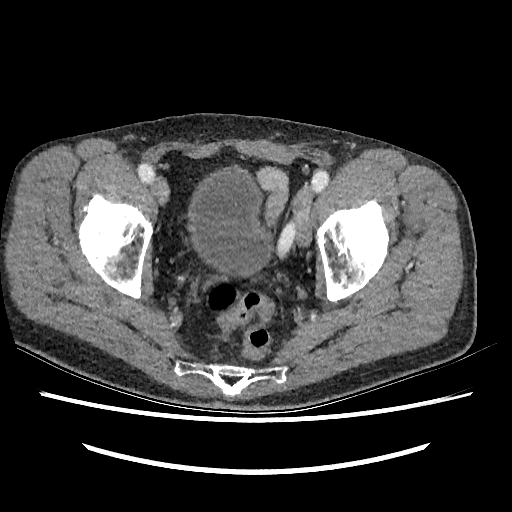 Pelvis. Image size 512x512. CT. Urinary bladder at region(192, 170, 269, 275).